CT image. Slice 11/35.

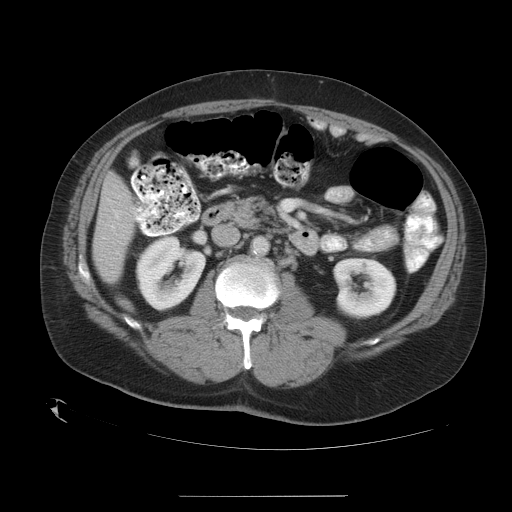
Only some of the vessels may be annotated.
Hepatic vessel at x1=133 y1=211 x2=136 y2=215, x1=115 y1=251 x2=118 y2=253.